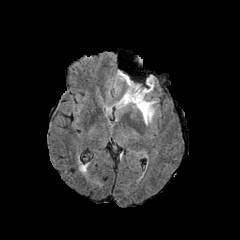
FLAIR MR image.
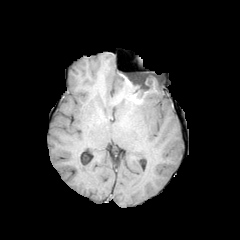
T1-weighted MRI.
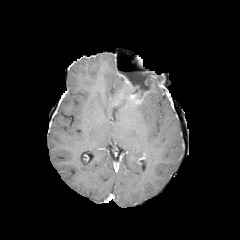
Post-contrast T1-weighted MR.
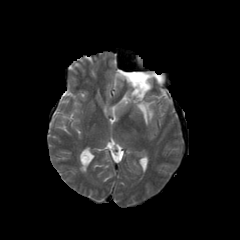
T2-weighted magnetic resonance.
240x240
<segmentation>
  <enhancing_tumor><box>130,93,142,103</box></enhancing_tumor>
  <non-enhancing_tumor_core><box>132,81,146,95</box></non-enhancing_tumor_core>
  <edema><box>114,71,155,125</box></edema>
</segmentation>